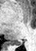
MR

Segmented structures:
* posterior hippocampus: 11,40,21,44